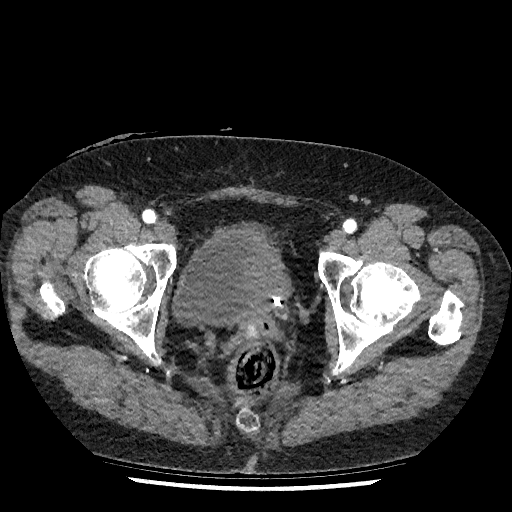

CT image, Lower abdomen
urinary_bladder:
  - 172,222,293,330